Brain | Image size 240x240 | Field of view 240 mm wide, 1.00 mm slice spacing
FLAIR magnetic resonance.
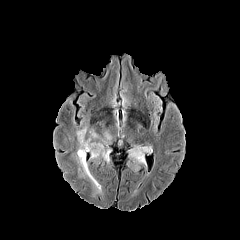
T1-weighted MRI.
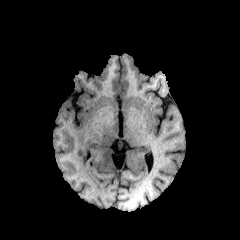
Post-contrast T1-weighted MRI.
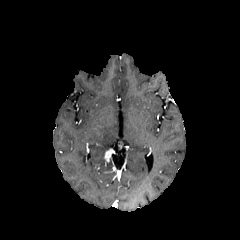
T2-weighted MR.
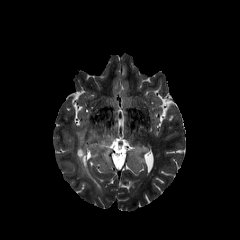
Findings:
- enhancing tumor: (105, 148, 111, 162)
- edema: (77, 127, 101, 191), (129, 144, 152, 163)